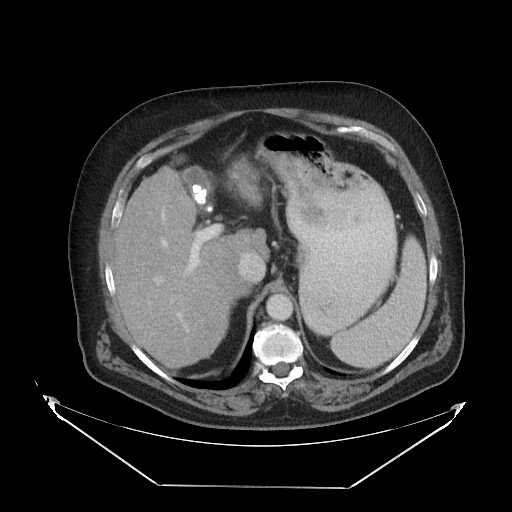

CT scan slice | Image size 512x512
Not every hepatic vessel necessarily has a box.
Hepatic vessel = bbox(163, 241, 164, 243); bbox(185, 225, 220, 271); bbox(177, 313, 180, 317); bbox(239, 253, 263, 280).